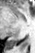
35x53. MRI.

Annotated regions:
• posterior hippocampus: [6, 37, 18, 46]